CT; Field of view 335x335 mm; 512x512 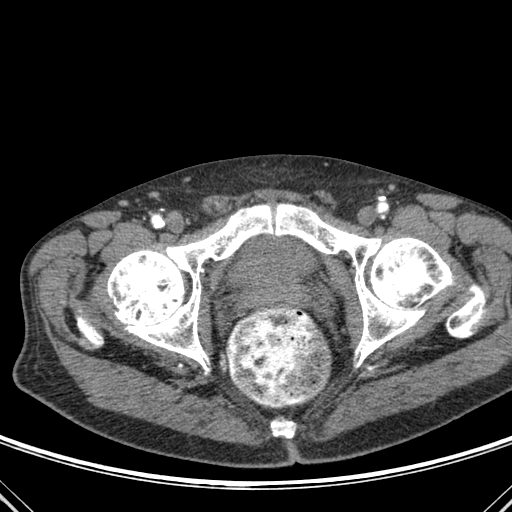
3 bone regions are bounded by bbox(270, 420, 295, 438); bbox(77, 316, 102, 346); bbox(107, 204, 485, 371).